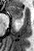

34x51 px, Medial temporal lobe, Magnetic resonance

Anterior hippocampus = (x1=9, y1=5, x2=22, y2=18).